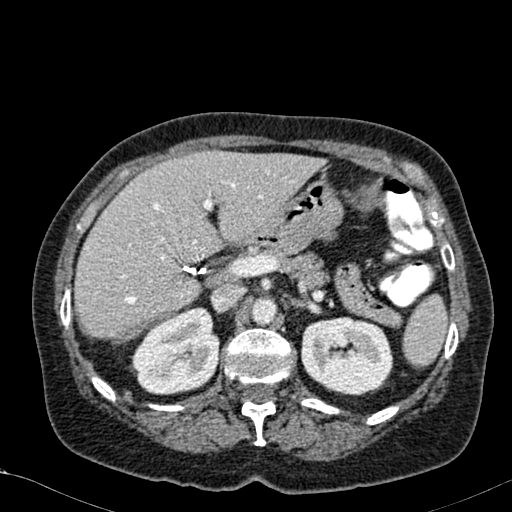
CT image, Liver, 512x512
Segmented structures:
- liver: rect(74, 152, 326, 342)
- kidney: rect(301, 317, 391, 394); rect(133, 308, 218, 394)